CT slice | Abdomen

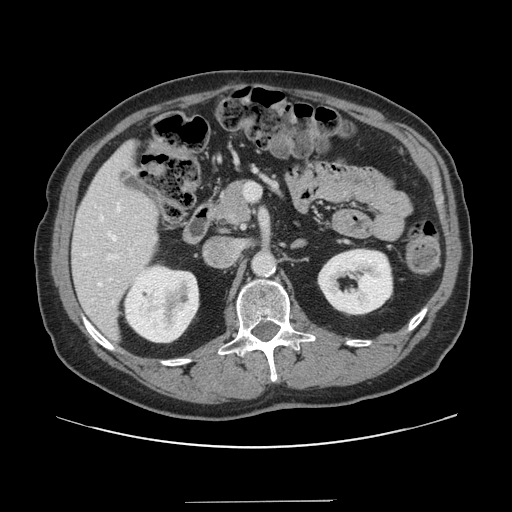
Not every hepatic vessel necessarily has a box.
Findings:
- hepatic vessel: box(244, 183, 258, 199); box(98, 283, 101, 285); box(106, 254, 119, 260); box(129, 249, 131, 253); box(108, 233, 115, 240); box(118, 206, 118, 211); box(100, 215, 103, 220)